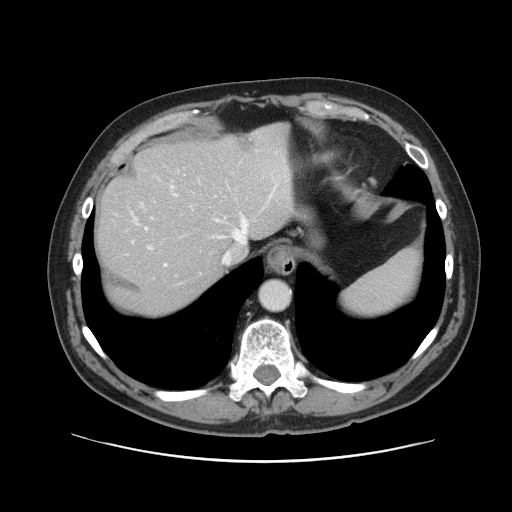 CT image
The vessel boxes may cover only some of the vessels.
Liver tumor = 237:137:254:150.
Hepatic vessel = 151:217:152:218, 268:188:274:199, 216:219:219:221, 131:212:138:224, 273:180:275:185, 147:245:152:249, 164:264:166:265, 173:193:176:195, 170:182:173:188, 232:217:247:241, 145:227:147:229.